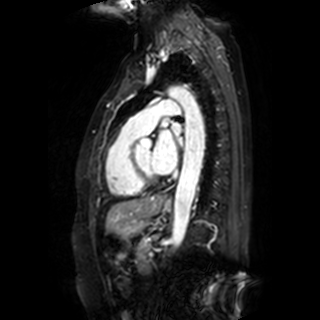 MRI.

2 left atrium regions appear at (152,130,177,174), (172,123,180,135).